Field of view 422 mm wide, 1.50 mm slice spacing; CT slice; 512x512; Slice 54/164 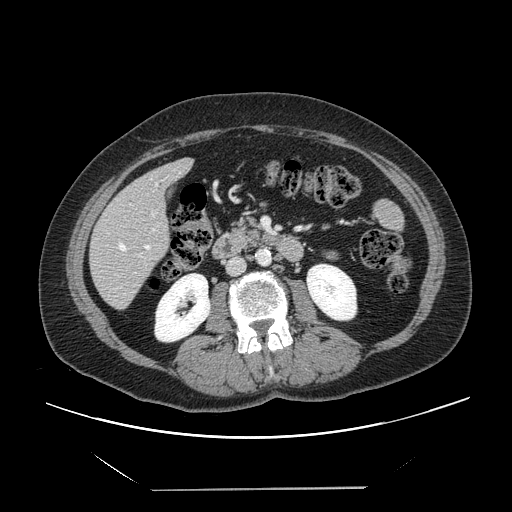

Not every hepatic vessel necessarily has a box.
<segmentation>
  <hepatic_vessel>(118,241,127,252), (144,244,151,249), (151,211,155,216), (151,229,154,231), (138,254,142,256), (156,183,157,186)</hepatic_vessel>
</segmentation>